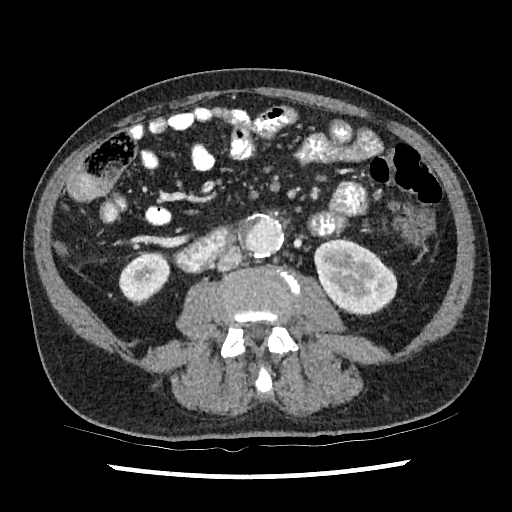
Image size 512x512, Abdomen, CT scan slice

Segmented structures:
• kidney: 315,240,396,313; 119,254,168,301